Slice 60 of 75 | Abdomen | CT

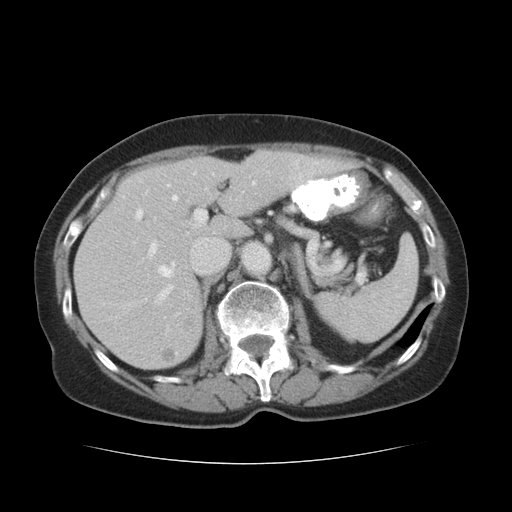

lung:
  - 404, 306, 429, 340
liver:
  - 73, 150, 361, 368
liver_lesion:
  - 180, 314, 197, 332
  - 162, 349, 174, 361
bone:
  - 384, 168, 398, 186
  - 397, 336, 420, 364
  - 410, 197, 424, 215
  - 64, 222, 80, 244
  - 154, 376, 183, 382
  - 63, 283, 71, 325
  - 322, 366, 353, 373
  - 94, 342, 116, 371
  - 420, 224, 439, 249
  - 432, 270, 444, 302
  - 216, 280, 294, 401